Slice index 68. 240x240 px. Brain.
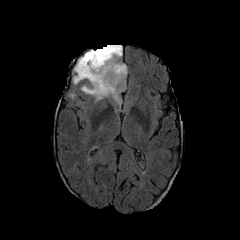
FLAIR MR image.
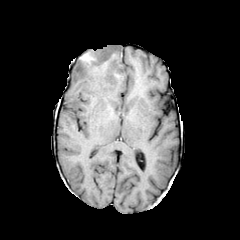
Same slice, T1-weighted MR.
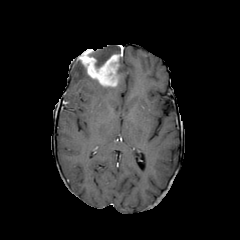
Post-contrast T1-weighted magnetic resonance.
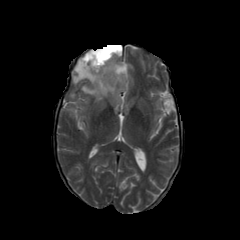
T2-weighted MR of the same slice.
enhancing_tumor:
  - box(78, 46, 123, 87)
edema:
  - box(70, 60, 127, 103)
non-enhancing_tumor_core:
  - box(76, 60, 85, 75)
  - box(91, 45, 121, 66)